Brain; Slice 106 of 155
FLAIR magnetic resonance.
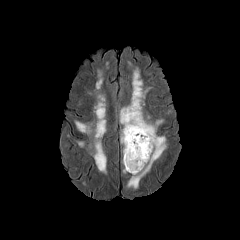
T1-weighted MR image.
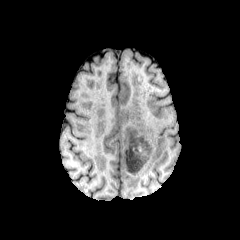
Post-contrast T1-weighted magnetic resonance.
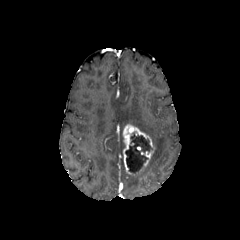
T2-weighted magnetic resonance.
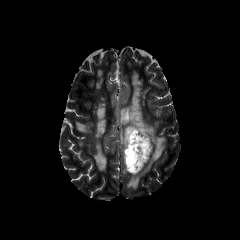
The enhancing tumor appears at [122, 124, 154, 174]. 3 edema regions are located at [75, 121, 92, 134], [120, 68, 166, 189], [93, 95, 106, 173]. The non-enhancing tumor core is bounded by [125, 133, 152, 175].